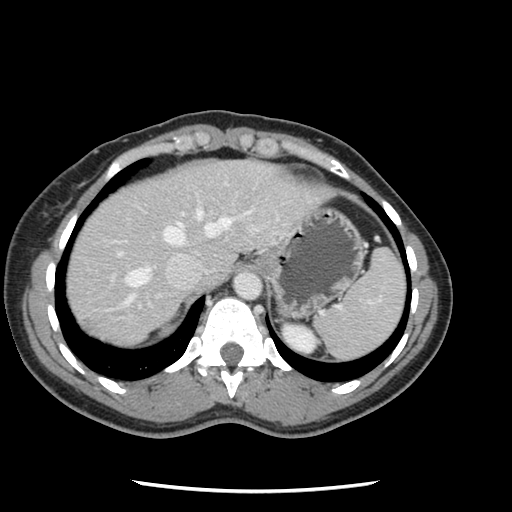 512x512 px | Computed tomography

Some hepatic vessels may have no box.
Hepatic vessel at left=197, top=208, right=201, bottom=217; left=204, top=216, right=233, bottom=235; left=163, top=222, right=183, bottom=244; left=126, top=267, right=149, bottom=286; left=125, top=296, right=132, bottom=304; left=117, top=252, right=122, bottom=254.
Liver tumor at left=86, top=326, right=95, bottom=335.